Slice index 65 | Image width 240 mm
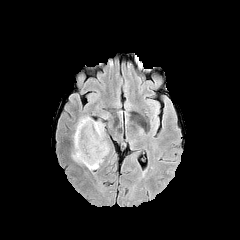
FLAIR MR image.
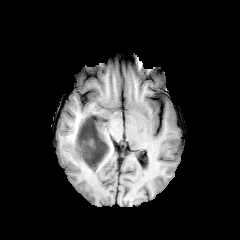
Same slice, T1-weighted MRI.
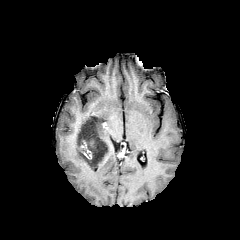
Post-contrast T1-weighted magnetic resonance.
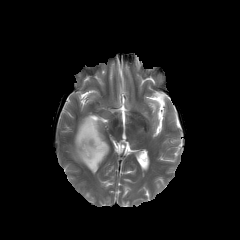
T2-weighted MRI of the same slice.
edema:
  - l=150, t=102, r=157, b=113
  - l=72, t=114, r=109, b=172
enhancing_tumor:
  - l=80, t=140, r=91, b=158
non-enhancing_tumor_core:
  - l=77, t=117, r=107, b=166